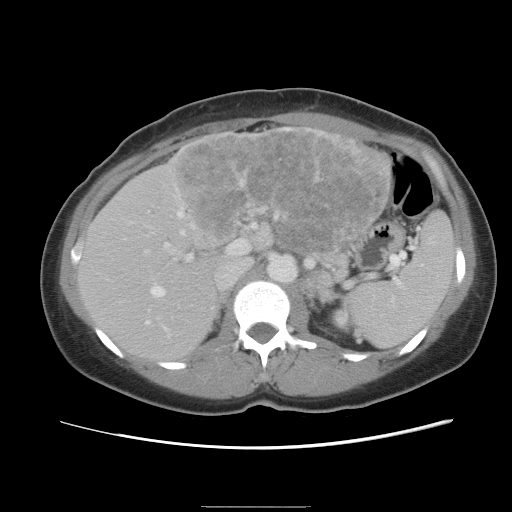
CT; Liver

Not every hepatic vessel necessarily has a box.
The liver tumor is bounded by [174, 129, 387, 249]. 10 hepatic vessel regions appear at [180, 231, 183, 233], [177, 210, 181, 215], [146, 321, 148, 322], [163, 326, 168, 330], [144, 250, 147, 252], [164, 242, 168, 245], [214, 238, 253, 290], [150, 286, 164, 296], [185, 253, 191, 259], [251, 222, 255, 226].